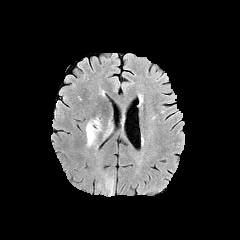
FLAIR MRI.
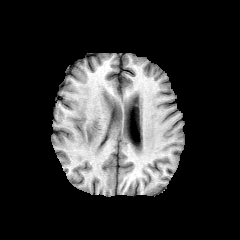
T1-weighted MRI of the same slice.
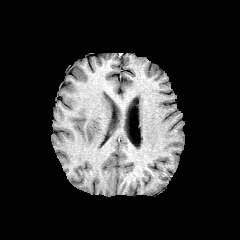
Post-contrast T1-weighted MRI.
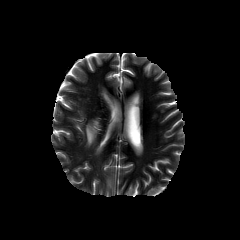
T2-weighted magnetic resonance of the same slice.
The edema is at [x1=85, y1=117, x2=102, y2=146].